Abdomen. Computed tomography. Slice 26 of 87.

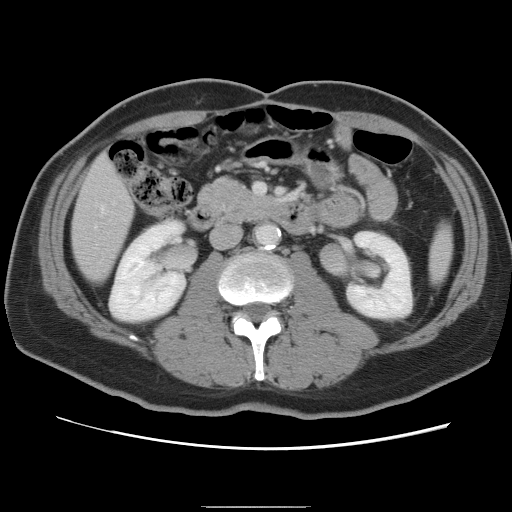 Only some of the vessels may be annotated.
The hepatic vessel appears at box=[100, 206, 103, 214].